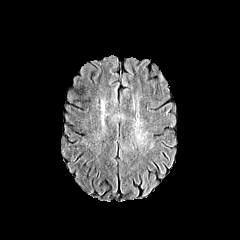
FLAIR MRI.
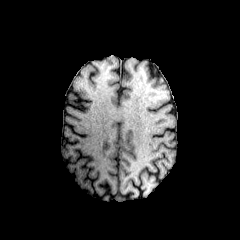
T1-weighted MR image.
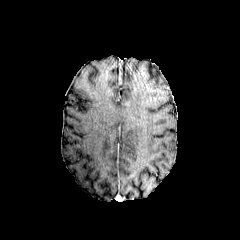
Post-contrast T1-weighted MR image.
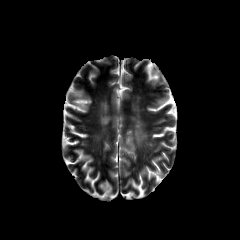
T2-weighted MR image.
Brain
The edema is bounded by (135,131,147,144).